CT image 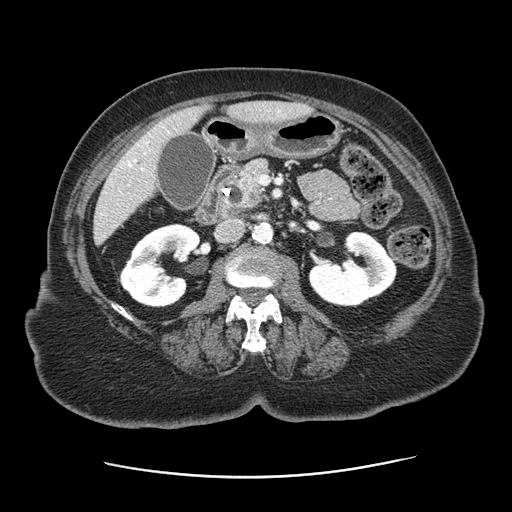

Annotated regions:
* pancreas: region(216, 158, 271, 215)